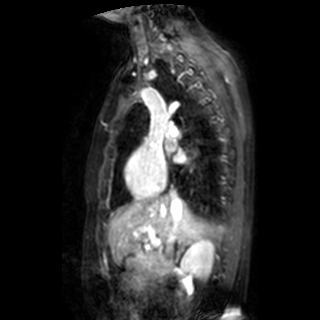
Image size 320x320. MRI slice.
2 left atrium regions are located at 165, 139, 175, 151; 175, 152, 185, 162.